Slice index 78. CT scan slice.

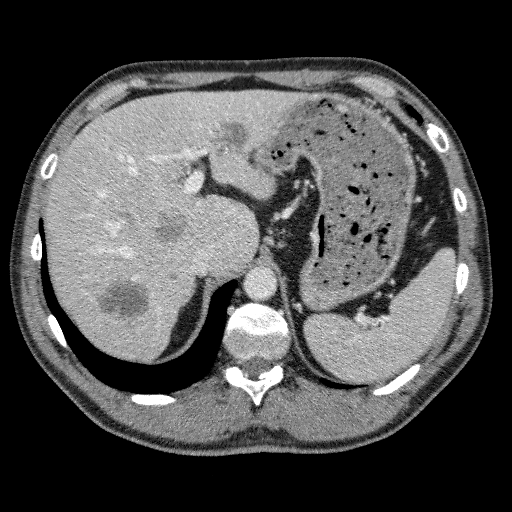 Liver at (45, 89, 307, 360).
Hepatic lesion at (167, 272, 179, 281), (125, 323, 134, 331), (118, 210, 135, 225), (97, 279, 150, 320), (210, 120, 251, 159), (150, 208, 188, 244).